CT slice. Slice 186 of 252. Chest.
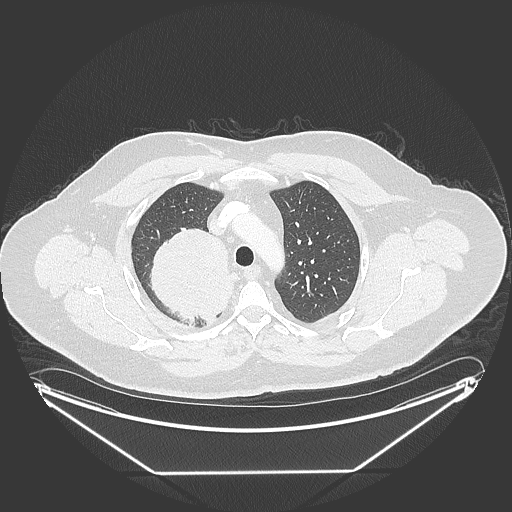

The lung tumor is at region(147, 227, 237, 325).